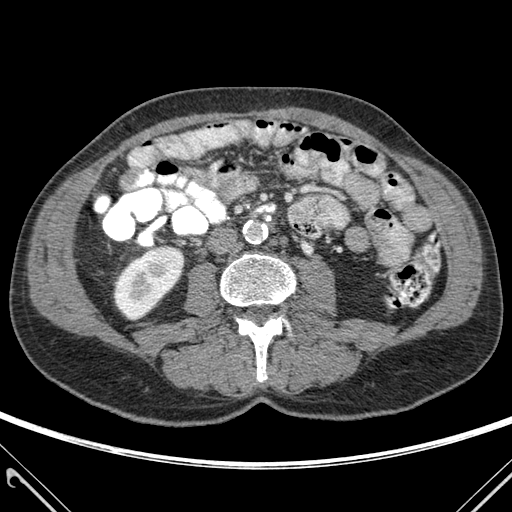

Abdomen; CT scan slice
{"kidney": ["region(115, 247, 182, 318)"], "bone": ["region(220, 254, 295, 305)", "region(237, 315, 288, 381)"]}